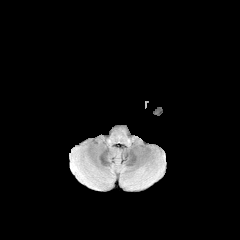
FLAIR magnetic resonance.
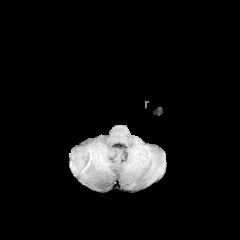
T1-weighted magnetic resonance of the same slice.
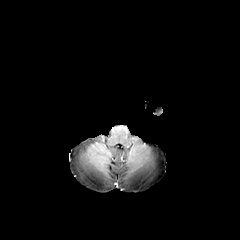
Post-contrast T1-weighted magnetic resonance.
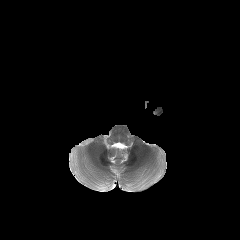
T2-weighted MR.
edema: [73, 151, 79, 168], [133, 174, 157, 186], [80, 170, 107, 189]